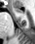 Hippocampus. MRI. 35x44 px.
anterior_hippocampus:
  - <bbox>14, 8, 22, 12</bbox>